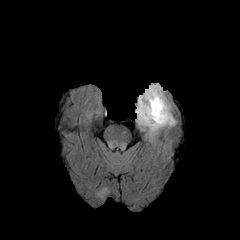
FLAIR MR image.
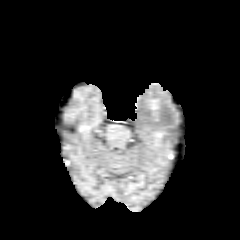
T1-weighted MR.
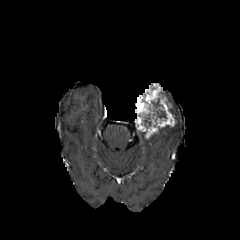
Post-contrast T1-weighted MR image.
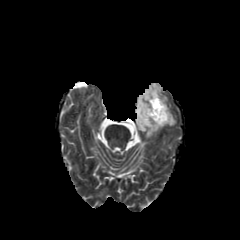
T2-weighted magnetic resonance.
Image size 240x240
Findings:
• enhancing tumor: <box>136,85,176,137</box>
• edema: <box>144,127,164,142</box>
• non-enhancing tumor core: <box>143,99,166,127</box>